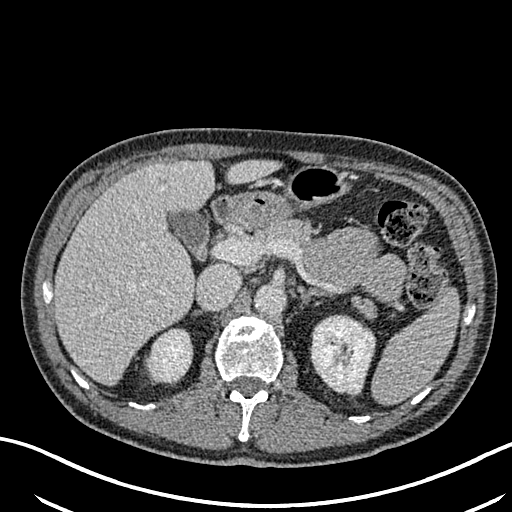 Computed tomography

liver: (226,160,278,183), (55,161,213,384) | liver lesion: (158,177,167,185) | kidney: (150,330,191,381), (312,317,374,391)